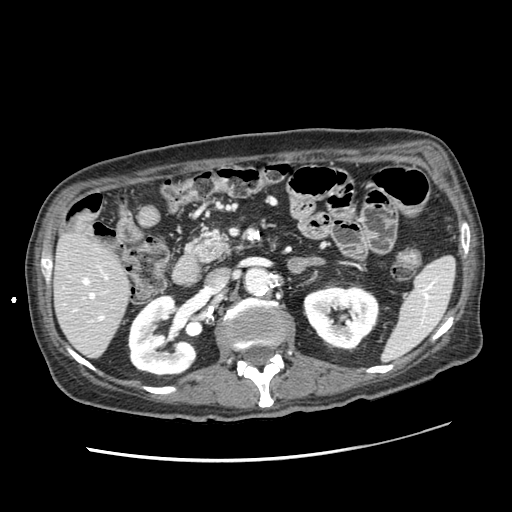 512x512. Abdomen. Computed tomography.
{"pancreas": ["(196,230,229,262)"]}